Slice 105/155.
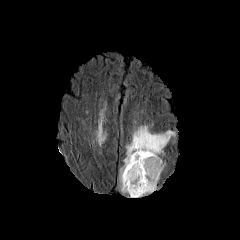
FLAIR magnetic resonance.
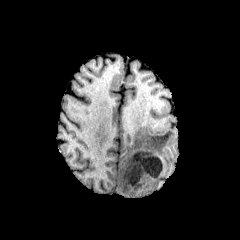
T1-weighted magnetic resonance.
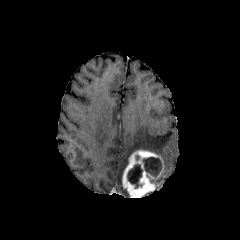
Post-contrast T1-weighted magnetic resonance.
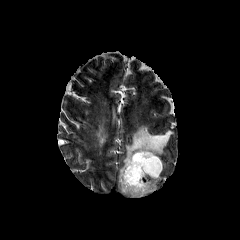
T2-weighted MR of the same slice.
Findings:
- edema: l=119, t=124, r=175, b=193
- enhancing tumor: l=122, t=149, r=158, b=197
- non-enhancing tumor core: l=126, t=164, r=143, b=188; l=143, t=157, r=162, b=185